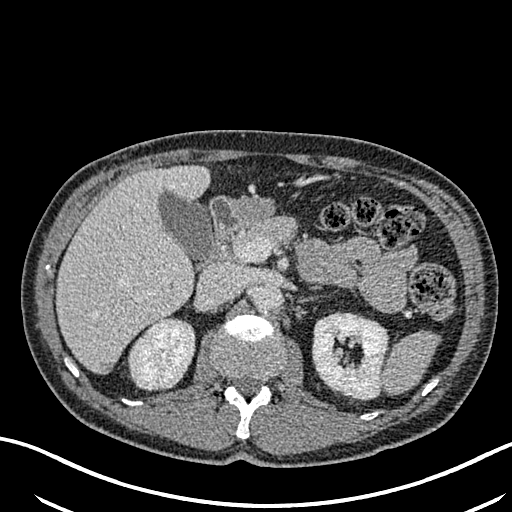
CT image; Abdomen
Annotated regions:
* liver: (56, 167, 208, 372)
* hepatic lesion: (100, 362, 113, 372)
* kidney: (313, 314, 386, 395), (130, 320, 194, 387)